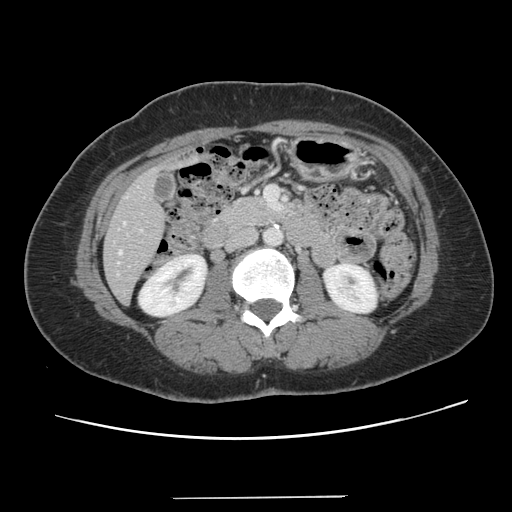 Image size 512x512 | Liver | CT slice
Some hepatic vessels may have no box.
hepatic_vessel:
  - 117:262:119:264
  - 119:250:122:254
  - 123:222:125:225